FLAIR MR image.
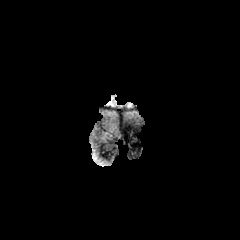
T1-weighted magnetic resonance.
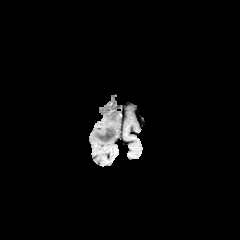
Post-contrast T1-weighted MR.
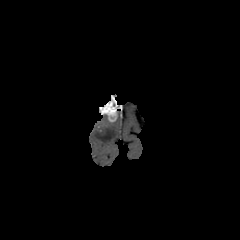
T2-weighted MR image.
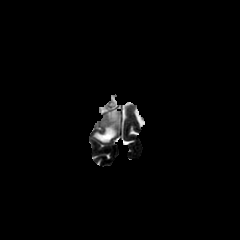
Image size 240x240
{"enhancing_tumor": ["bbox(99, 95, 119, 122)"], "edema": ["bbox(95, 122, 116, 141)"]}